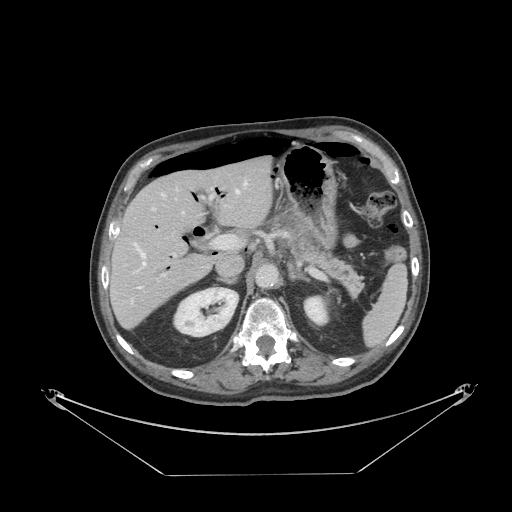

512x512 px; Abdomen; CT slice
Findings:
* pancreas: x1=273 y1=213 x2=362 y2=295